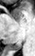 Medial temporal lobe. 35x56 px. MR.

Posterior hippocampus: (left=12, top=42, right=21, bottom=50).